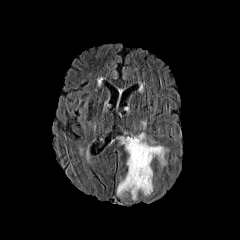
FLAIR magnetic resonance.
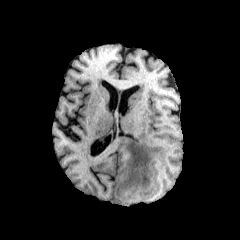
T1-weighted magnetic resonance of the same slice.
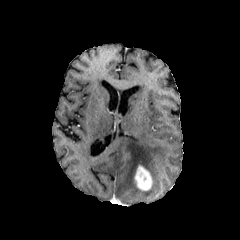
Same slice, post-contrast T1-weighted MRI.
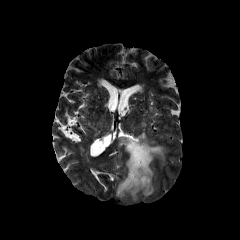
Same slice, T2-weighted MRI.
Brain
edema:
  - x1=116 y1=132 x2=168 y2=200
enhancing_tumor:
  - x1=134 y1=165 x2=152 y2=189